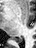

36x48. Magnetic resonance.

Posterior hippocampus — (left=13, top=37, right=22, bottom=43).